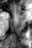 MRI, Hippocampus, 32x48 px
The anterior hippocampus is at bbox=[14, 6, 23, 14].